CT scan slice; Thorax
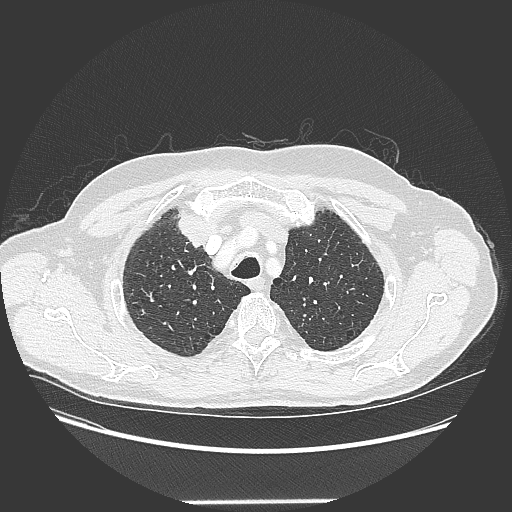
The lung tumor is at 175 208 208 247.